Brain. Field of view 240x240 mm. Slice 111/155.
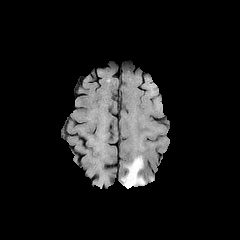
FLAIR MRI.
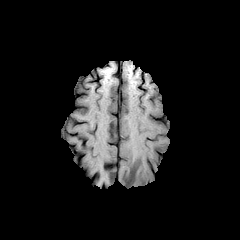
T1-weighted MR image of the same slice.
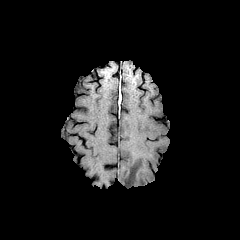
Post-contrast T1-weighted magnetic resonance.
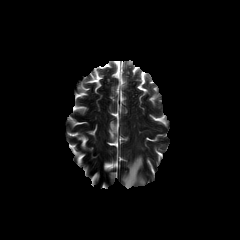
Same slice, T2-weighted magnetic resonance.
Edema: bounding box left=122, top=157, right=144, bottom=188.